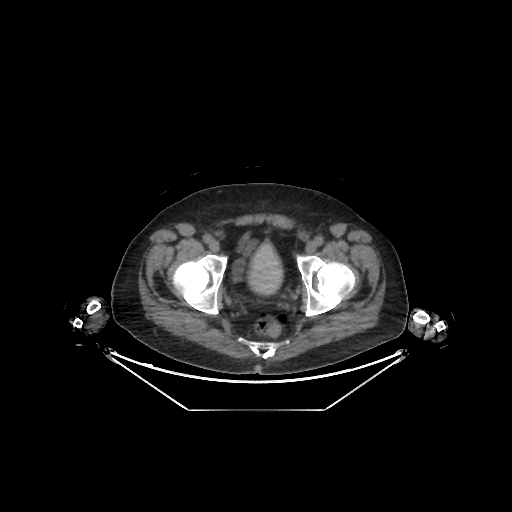

Image size 512x512; Computed tomography

The urinary bladder is at <box>247,243,282,294</box>.